FLAIR magnetic resonance.
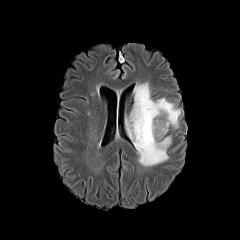
T1-weighted MRI.
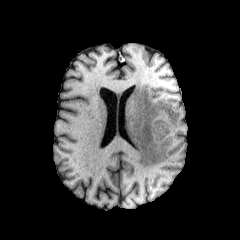
Post-contrast T1-weighted magnetic resonance.
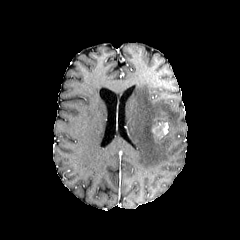
T2-weighted MRI.
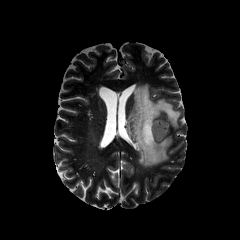
Segmented structures:
* enhancing tumor: [152,122,168,138]
* edema: [127,83,180,167]
* non-enhancing tumor core: [153,115,169,128], [154,124,177,142]